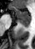 35x49 px | MR image

{
  "anterior_hippocampus": [
    {"x1": 13, "y1": 6, "x2": 30, "y2": 20}
  ],
  "posterior_hippocampus": [
    {"x1": 17, "y1": 21, "x2": 30, "y2": 27}
  ]
}